Computed tomography | Field of view 335x335 mm
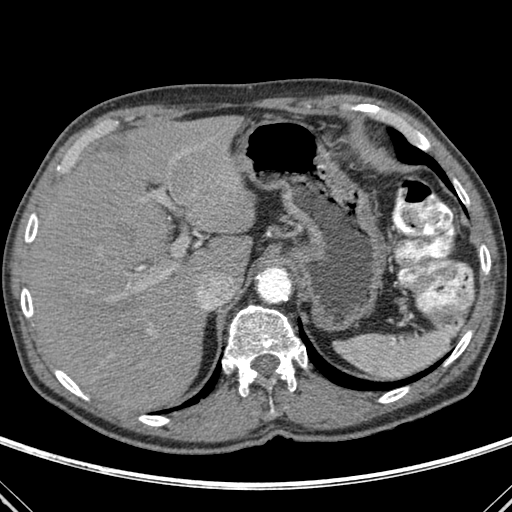

• lung: x1=155, y1=361, x2=220, y2=413; x1=388, y1=128, x2=456, y2=194; x1=298, y1=319, x2=446, y2=390
• liver: x1=26, y1=116, x2=254, y2=414
• bone: x1=25, y1=214, x2=37, y2=242; x1=480, y1=245, x2=490, y2=274; x1=21, y1=288, x2=33, y2=317; x1=264, y1=379, x2=275, y2=389; x1=414, y1=132, x2=430, y2=150; x1=222, y1=305, x2=307, y2=396; x1=445, y1=331, x2=471, y2=365; x1=139, y1=415, x2=169, y2=426; x1=453, y1=178, x2=469, y2=204; x1=378, y1=387, x2=408, y2=403; x1=55, y1=370, x2=87, y2=399